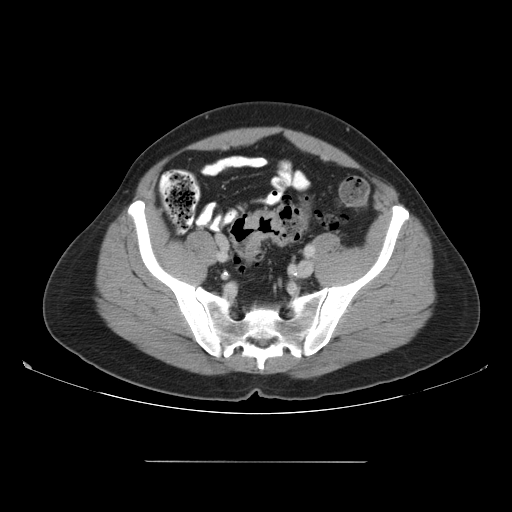 Computed tomography. Colon tumor — box=[242, 231, 291, 259]; box=[244, 210, 285, 232].